Slice 7 of 168; CT image

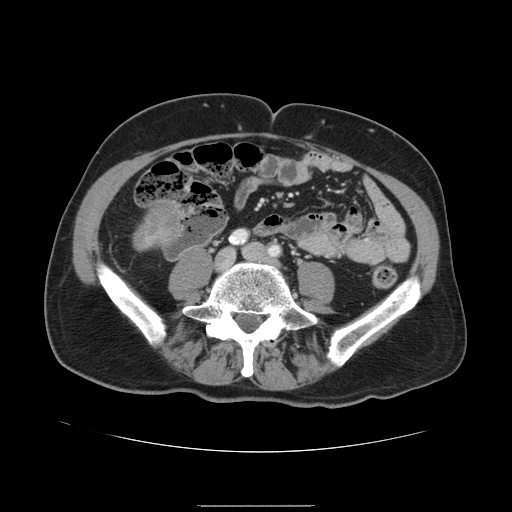
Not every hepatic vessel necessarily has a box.
The liver tumor lies within {"x1": 137, "y1": 204, "x2": 180, "y2": 243}.